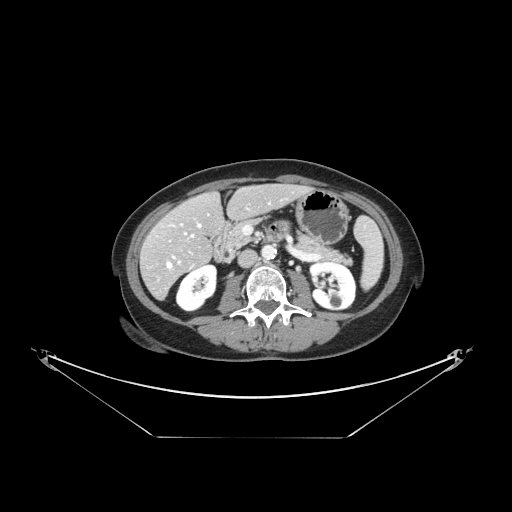 Liver, Image size 512x512, Computed tomography

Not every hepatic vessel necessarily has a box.
<segmentation>
  <hepatic_vessel>x1=198 y1=224 x2=200 y2=226</hepatic_vessel>
</segmentation>